CT scan slice | 512x512 px

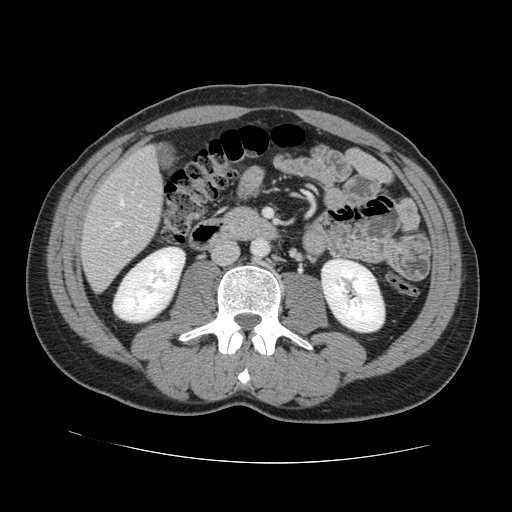
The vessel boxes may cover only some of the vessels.
Hepatic vessel — <bbox>124, 241, 126, 243</bbox>, <bbox>109, 269, 111, 271</bbox>, <bbox>139, 225, 142, 228</bbox>, <bbox>108, 222, 119, 229</bbox>, <bbox>119, 194, 123, 206</bbox>, <bbox>139, 204, 140, 206</bbox>.